Image size 240x240
FLAIR MR image.
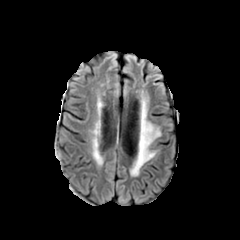
T1-weighted MR.
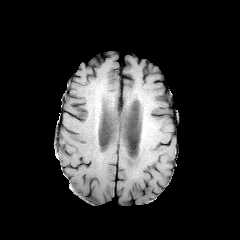
Post-contrast T1-weighted MRI.
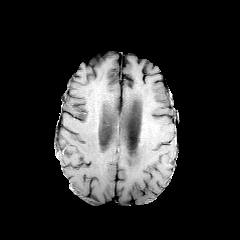
T2-weighted MRI.
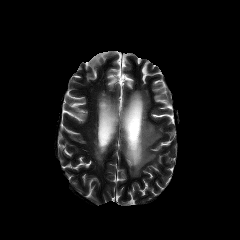
The edema lies within [132, 94, 160, 174].